Field of view 240x240 mm.
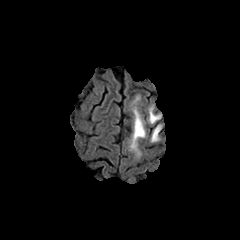
FLAIR MRI.
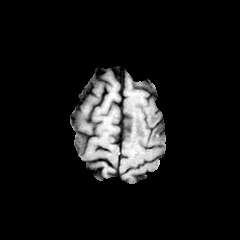
T1-weighted MR.
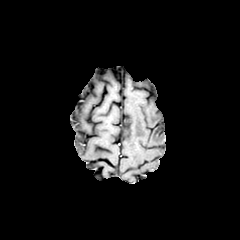
Post-contrast T1-weighted magnetic resonance.
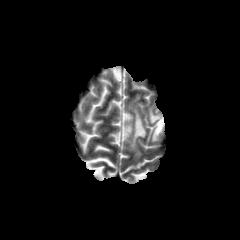
T2-weighted MR image of the same slice.
Edema: <bbox>130, 103, 163, 152</bbox>.